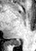

Hippocampus, MR image
Posterior hippocampus at rect(12, 42, 20, 45).